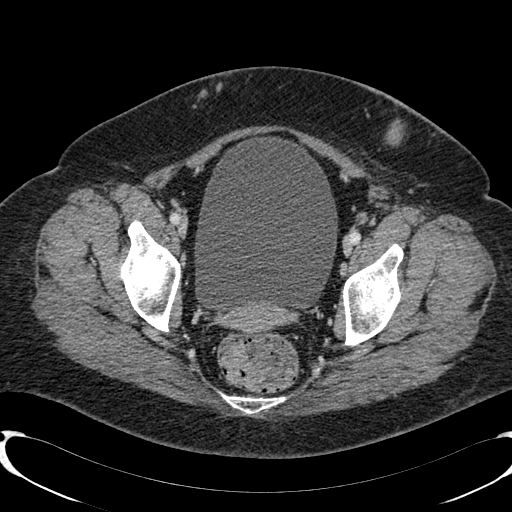 Computed tomography | Pelvis

Urinary bladder = box=[195, 137, 337, 310].